Medial temporal lobe; 32x51 px; MR image

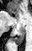

Posterior hippocampus = region(12, 27, 24, 44).